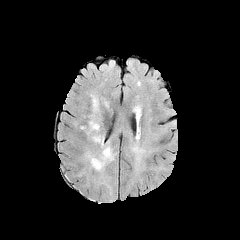
FLAIR MR.
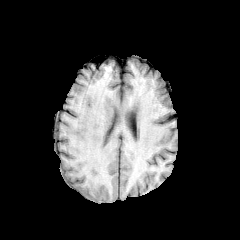
T1-weighted MR.
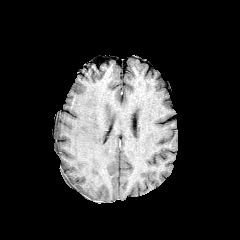
Same slice, post-contrast T1-weighted magnetic resonance.
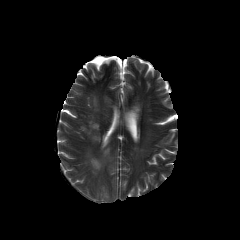
T2-weighted MR.
240x240 px
Edema: bbox=[92, 96, 98, 111]; bbox=[102, 146, 111, 156]; bbox=[92, 135, 100, 143]; bbox=[92, 158, 100, 169]; bbox=[89, 120, 99, 132].